Image width 381 mm | CT | Image size 512x512 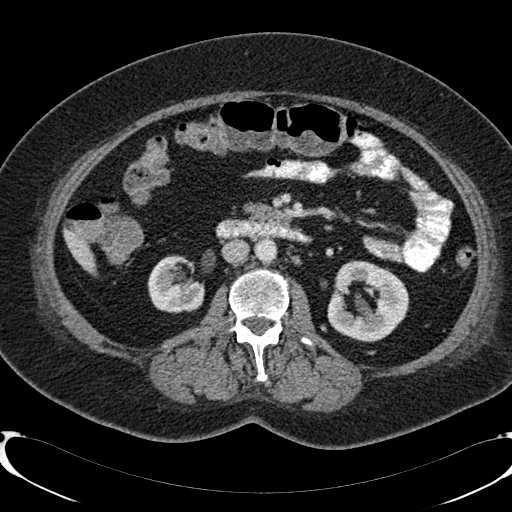 {"liver": ["rect(63, 227, 95, 273)"], "kidney": ["rect(328, 261, 407, 340)", "rect(149, 257, 203, 311)"]}